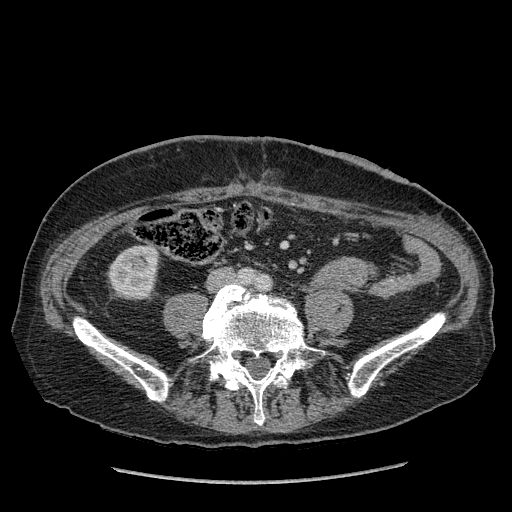

CT slice
- kidney: {"x1": 109, "y1": 246, "x2": 157, "y2": 298}